Head
FLAIR MRI.
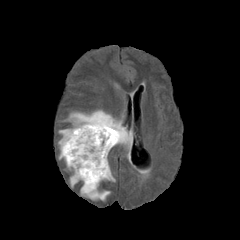
T1-weighted MRI.
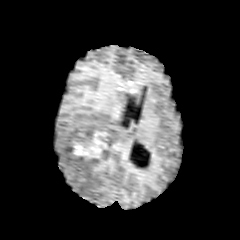
Post-contrast T1-weighted magnetic resonance.
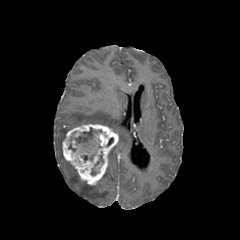
T2-weighted MR.
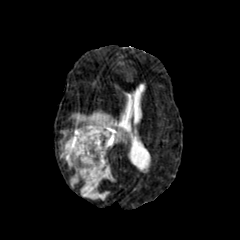
<segmentation>
  <enhancing_tumor>box=[62, 123, 118, 187]</enhancing_tumor>
  <edema>box=[103, 166, 115, 181]; box=[80, 183, 110, 200]; box=[68, 110, 132, 145]; box=[58, 129, 69, 159]; box=[65, 162, 79, 187]</edema>
  <non-enhancing_tumor_core>box=[72, 130, 93, 143]</non-enhancing_tumor_core>
</segmentation>